Slice index 95, Field of view 496x496 mm, CT slice 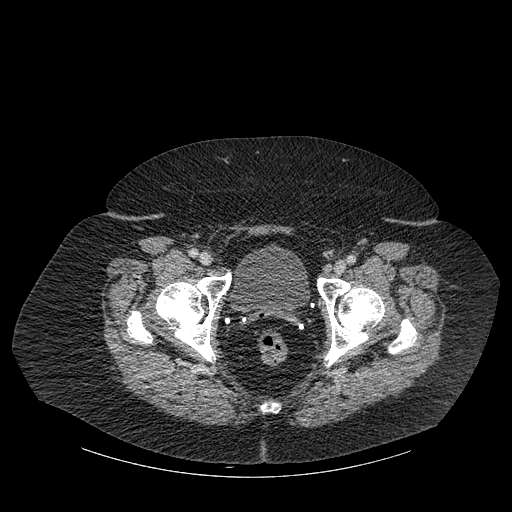 • urinary bladder: x1=231, y1=243, x2=310, y2=321
• bone: x1=127, y1=311, x2=152, y2=343; x1=156, y1=273, x2=231, y2=361; x1=389, y1=319, x2=416, y2=353; x1=260, y1=403, x2=277, y2=412; x1=317, y1=277, x2=384, y2=366